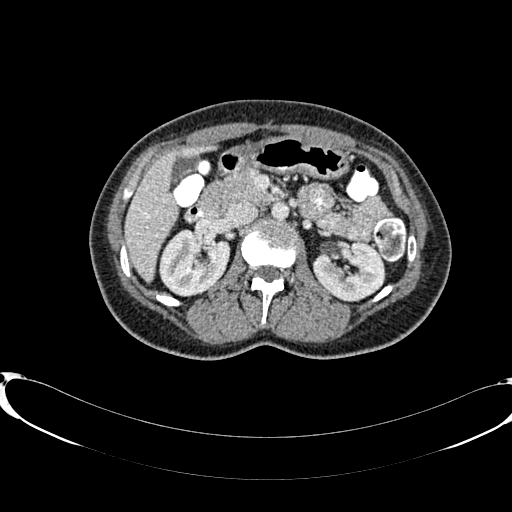
512x512 px. CT image.
* liver: box=[125, 145, 215, 279]
* kidney: box=[161, 231, 228, 295]; box=[314, 244, 383, 299]